FLAIR MR image.
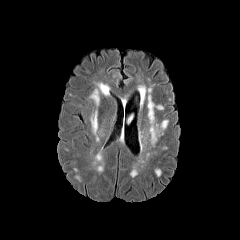
T1-weighted MRI.
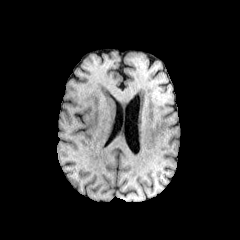
Post-contrast T1-weighted MRI.
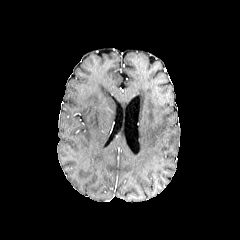
T2-weighted magnetic resonance.
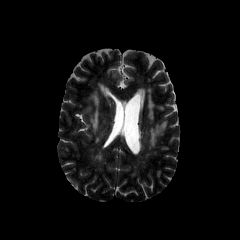
Image size 240x240
• edema: 91, 113, 97, 132